MRI 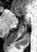 Annotated regions:
• posterior hippocampus: region(6, 30, 21, 45)
• anterior hippocampus: region(15, 10, 20, 16)